FLAIR MR.
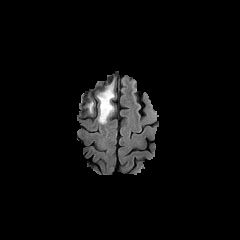
T1-weighted MR image.
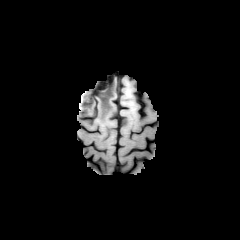
Post-contrast T1-weighted MRI.
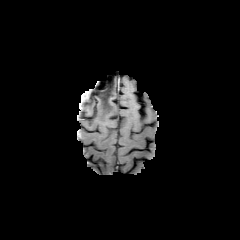
T2-weighted MRI.
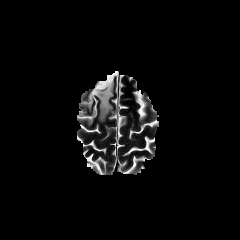
edema: [86,97,93,112], [96,81,114,123]